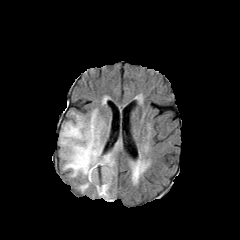
FLAIR magnetic resonance.
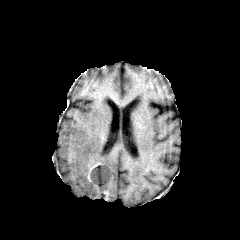
T1-weighted MR.
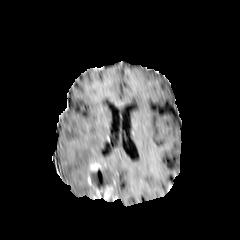
Same slice, post-contrast T1-weighted magnetic resonance.
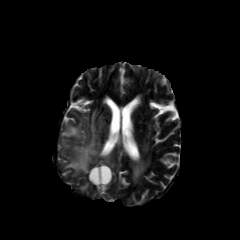
T2-weighted magnetic resonance of the same slice.
Image size 240x240
Enhancing tumor: bounding box 90,163,105,171.
Edema: bounding box 134,162,142,176; 59,109,115,192.
Non-enhancing tumor core: bounding box 89,166,111,195.